Field of view 240x240 mm, Slice 90/155, 240x240
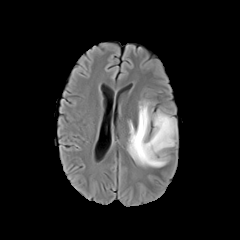
FLAIR MRI.
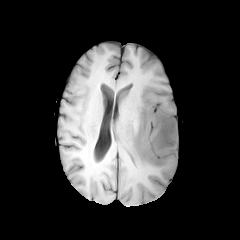
Same slice, T1-weighted magnetic resonance.
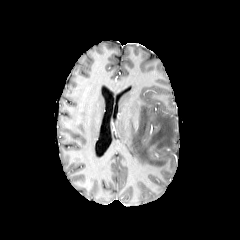
Same slice, post-contrast T1-weighted MRI.
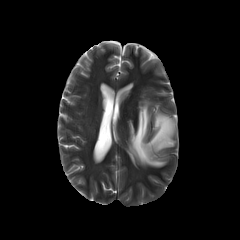
T2-weighted magnetic resonance of the same slice.
<segmentation>
  <edema>box(126, 98, 178, 168)</edema>
</segmentation>